FLAIR MR image.
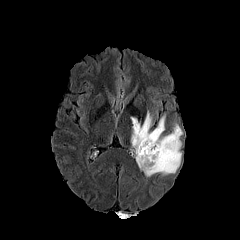
T1-weighted magnetic resonance.
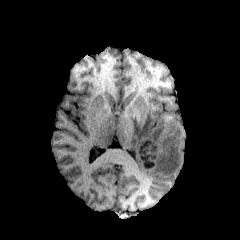
Post-contrast T1-weighted MR image.
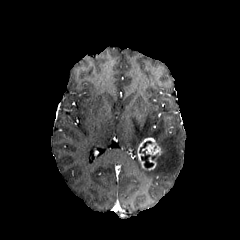
T2-weighted MR image.
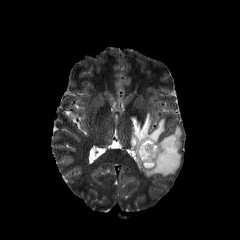
240x240 px.
Enhancing tumor = 137,137,163,170.
Edema = 131,111,164,153; 137,125,182,177.
Non-enhancing tumor core = 141,151,156,169.